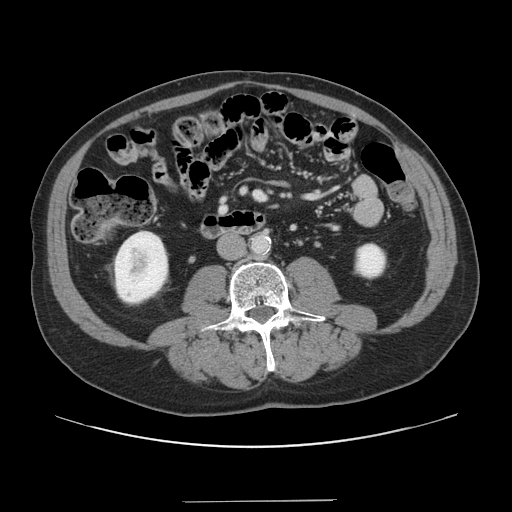 Computed tomography | 512x512
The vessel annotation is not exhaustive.
hepatic_vessel:
  - box=[254, 192, 264, 198]